FLAIR magnetic resonance.
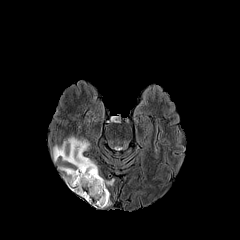
T1-weighted magnetic resonance.
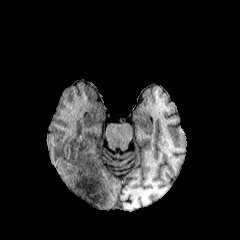
Post-contrast T1-weighted MRI.
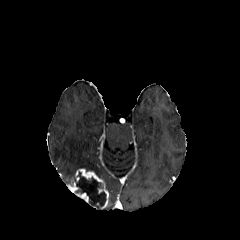
T2-weighted MR image.
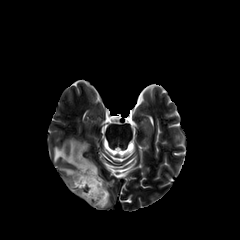
Head.
<segmentation>
  <enhancing_tumor>bbox=[74, 168, 109, 209]; bbox=[67, 182, 88, 202]</enhancing_tumor>
  <edema>bbox=[58, 166, 74, 176]; bbox=[52, 137, 98, 176]</edema>
  <non-enhancing_tumor_core>bbox=[75, 171, 106, 209]</non-enhancing_tumor_core>
</segmentation>